MRI. Medial temporal lobe. Slice index 21.
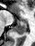 Posterior hippocampus — left=13, top=21, right=27, bottom=34.
Anterior hippocampus — left=20, top=20, right=24, bottom=20.